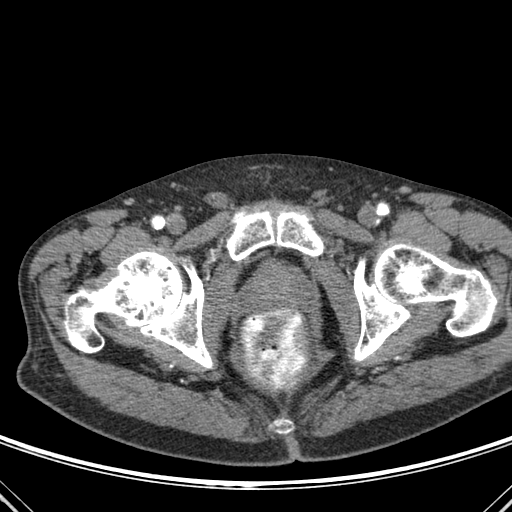

CT

{
  "bone": [
    "[64, 248, 212, 368]",
    "[354, 243, 497, 361]",
    "[275, 420, 291, 433]",
    "[226, 210, 323, 260]"
  ]
}